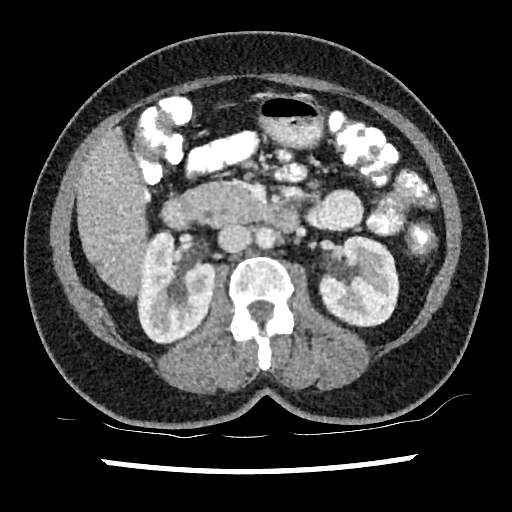
CT slice | 512x512 px | Liver
The liver lies within (x1=77, y1=128, x2=147, y2=293). 2 kidney regions are bounded by (x1=139, y1=233, x2=214, y2=342), (x1=319, y1=237, x2=397, y2=325).